FLAIR MR image.
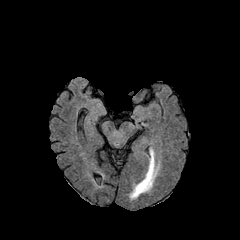
T1-weighted MRI.
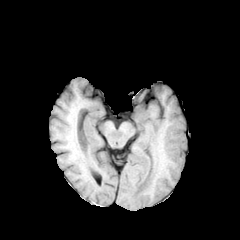
Post-contrast T1-weighted MR image.
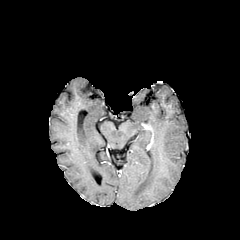
T2-weighted MR image.
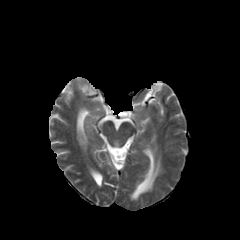
240x240 px
edema: x1=130, y1=149, x2=158, y2=200